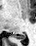
Magnetic resonance | Medial temporal lobe
posterior hippocampus: (12,34,25,39)